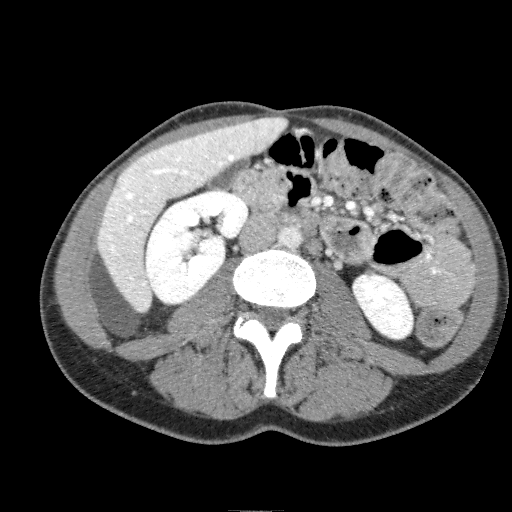
Computed tomography

Annotated regions:
• kidney: 353:275:412:338, 146:191:247:302
• liver: 97:116:287:312